320x320; MRI; Slice 52/110

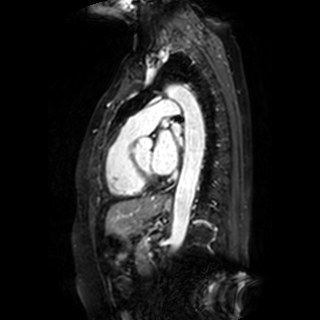

{
  "left_atrium": [
    "<bbox>172, 123, 180, 135</bbox>",
    "<bbox>152, 131, 177, 174</bbox>"
  ]
}